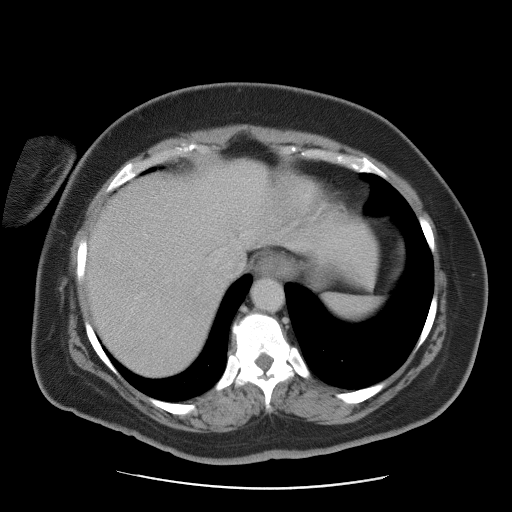

Image size 512x512, CT image

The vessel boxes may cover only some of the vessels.
<segmentation>
  <hepatic_vessel>box(229, 262, 230, 264); box(215, 248, 225, 262)</hepatic_vessel>
</segmentation>